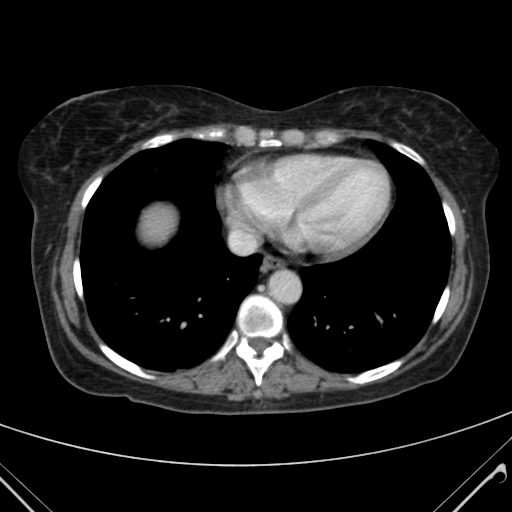 CT image. - liver: region(134, 199, 179, 252)